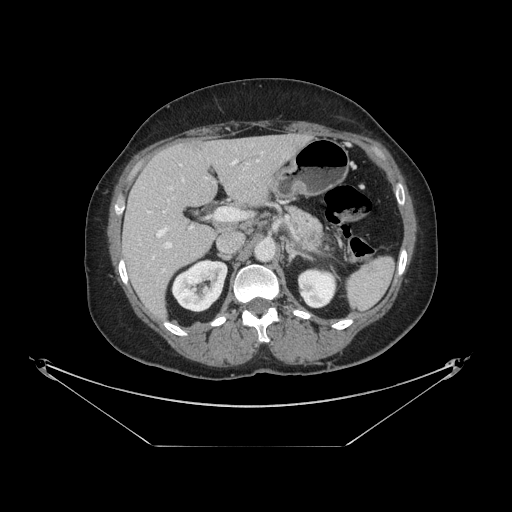

Computed tomography
Pancreatic tumor: rect(301, 229, 319, 245).
Pancreas: rect(284, 205, 326, 257).